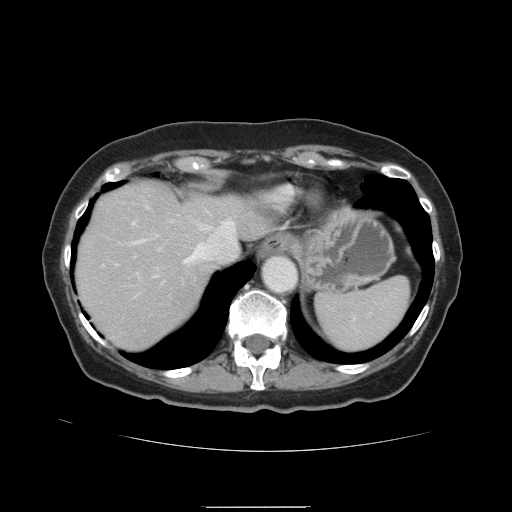 CT
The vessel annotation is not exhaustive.
3 hepatic vessel regions appear at bbox=[222, 220, 233, 234]; bbox=[183, 243, 208, 264]; bbox=[132, 222, 133, 223].